Slice 48 of 155, 240x240
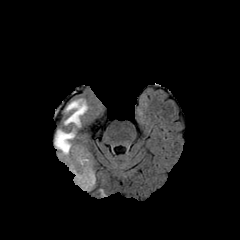
FLAIR MR image.
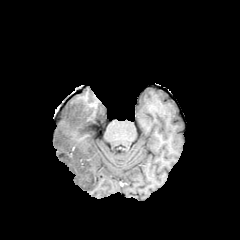
T1-weighted magnetic resonance.
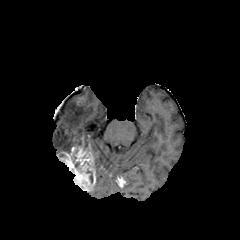
Same slice, post-contrast T1-weighted MR.
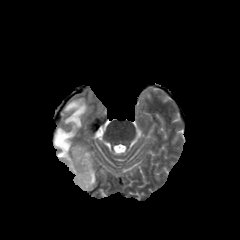
T2-weighted MR of the same slice.
Enhancing tumor = (left=59, top=148, right=96, bottom=190).
Edema = (left=55, top=98, right=89, bottom=152).